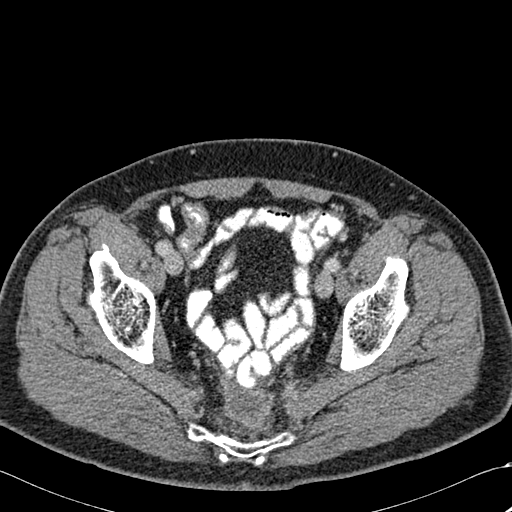 CT slice

Annotated regions:
- bone: x1=188, y1=426, x2=289, y2=464; x1=89, y1=245, x2=155, y2=363; x1=341, y1=257, x2=407, y2=371